Computed tomography. Liver.

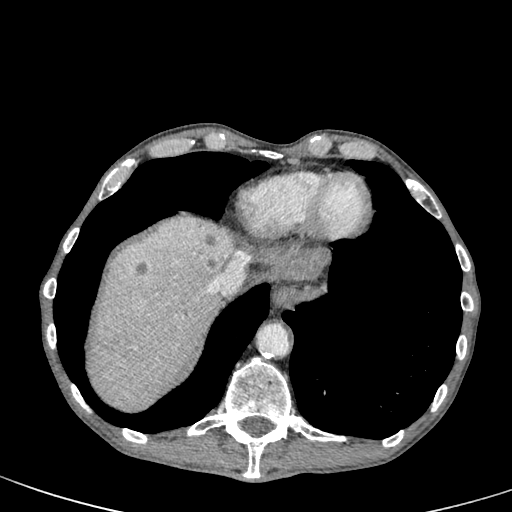 {"liver": ["[86,217,234,412]", "[258,252,304,280]"], "hepatic_lesion": ["[222,250,231,259]", "[259,248,328,279]", "[136,263,143,272]", "[206,233,213,244]"]}